Slice 66 of 155
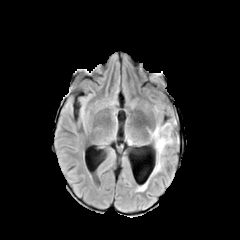
FLAIR magnetic resonance.
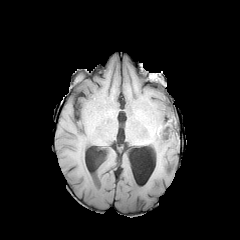
T1-weighted MRI.
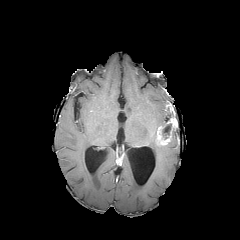
Post-contrast T1-weighted MR image.
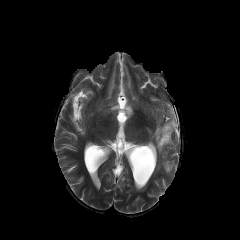
T2-weighted magnetic resonance.
2 edema regions are located at l=136, t=178, r=149, b=191; l=149, t=119, r=179, b=177. 2 enhancing tumor regions are located at l=168, t=118, r=177, b=129; l=156, t=126, r=171, b=145. The non-enhancing tumor core is bounded by l=161, t=122, r=171, b=139.